CT 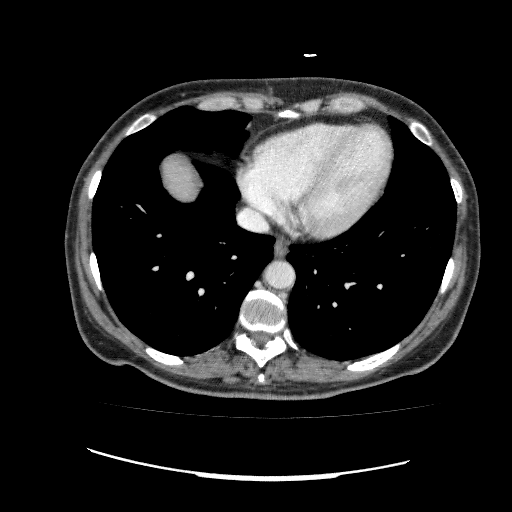
Liver: l=161, t=155, r=197, b=204.